FLAIR magnetic resonance.
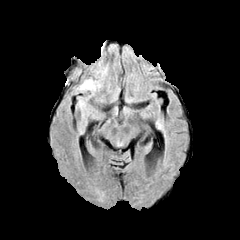
T1-weighted MR image.
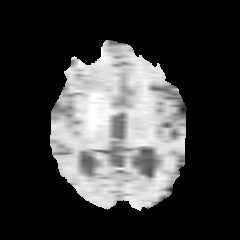
Post-contrast T1-weighted magnetic resonance.
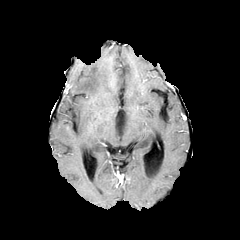
T2-weighted magnetic resonance.
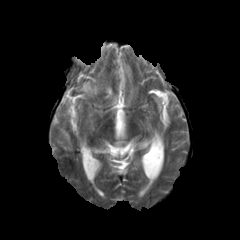
Head.
Edema: bounding box 77,77,101,94.